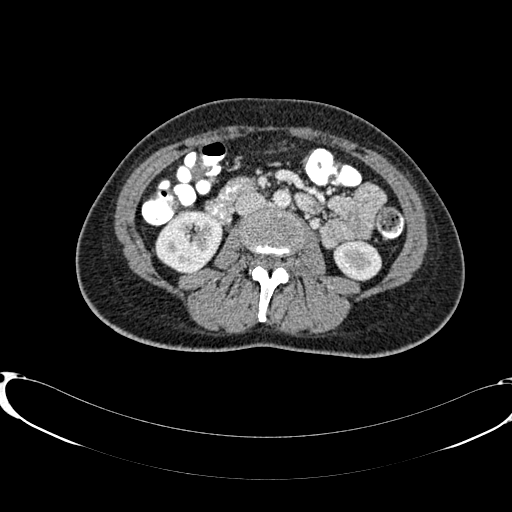
CT scan slice
2 kidney regions are located at <box>335,242,380,278</box>, <box>157,213,221,271</box>.